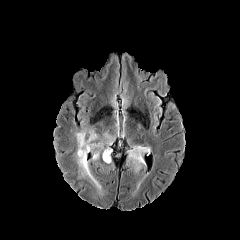
FLAIR MR image.
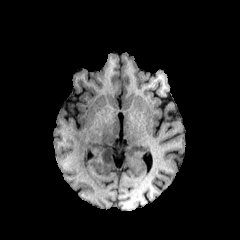
Same slice, T1-weighted MR image.
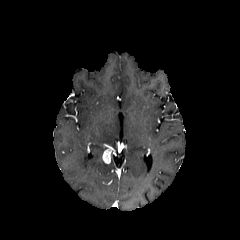
Post-contrast T1-weighted MR.
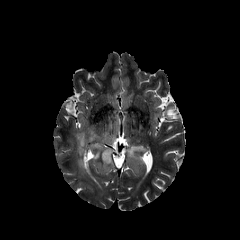
Same slice, T2-weighted MRI.
Brain
The enhancing tumor is at 102 148 111 163. 2 edema regions are bounded by 128 145 149 170, 76 129 101 189.